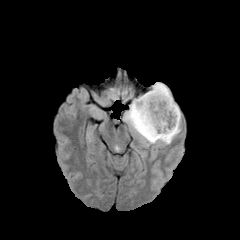
FLAIR MR image.
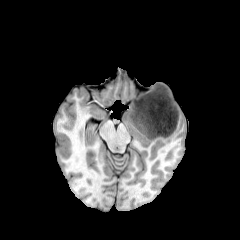
T1-weighted magnetic resonance.
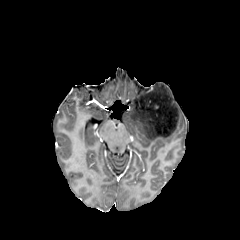
Post-contrast T1-weighted MR.
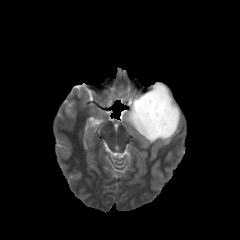
T2-weighted MRI.
Head
The non-enhancing tumor core appears at [x1=132, y1=84, x2=178, y2=138]. 2 edema regions are located at [x1=122, y1=101, x2=181, y2=151], [x1=155, y1=82, x2=172, y2=98].